Computed tomography
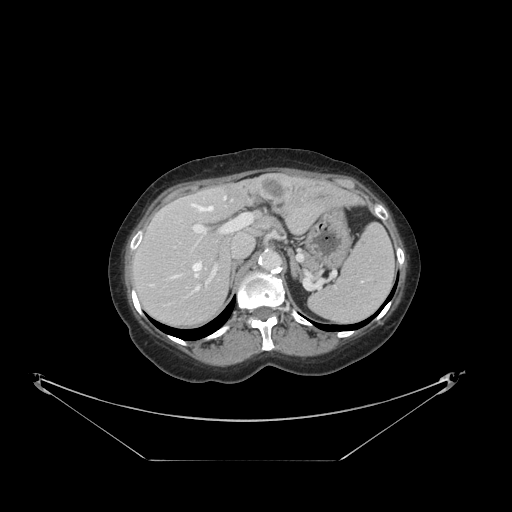

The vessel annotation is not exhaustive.
Findings:
- liver tumor: <box>259,174,291,201</box>
- hepatic vessel: <box>220,213,252,232</box>, <box>169,275,178,278</box>, <box>189,204,212,210</box>, <box>224,196,225,198</box>, <box>232,244,252,256</box>, <box>192,224,205,233</box>, <box>194,286,198,291</box>, <box>192,261,201,276</box>, <box>206,266,215,283</box>